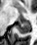 Hippocampus | MRI slice
Annotated regions:
- posterior hippocampus: {"x1": 18, "y1": 21, "x2": 30, "y2": 34}